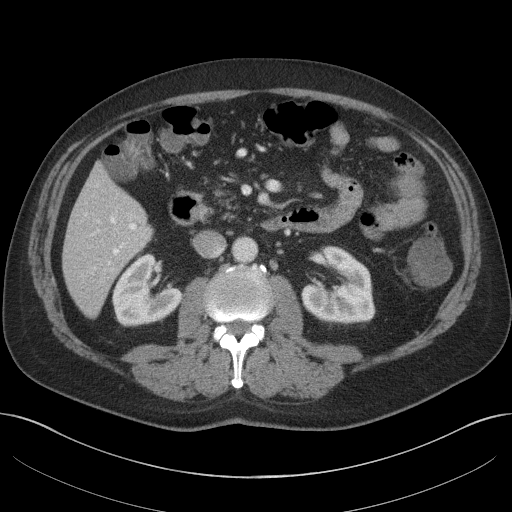
CT slice; Abdomen
3 kidney regions are located at box=[302, 248, 372, 321]; box=[316, 254, 324, 262]; box=[113, 255, 180, 323]. The liver is located at box=[61, 165, 153, 315].